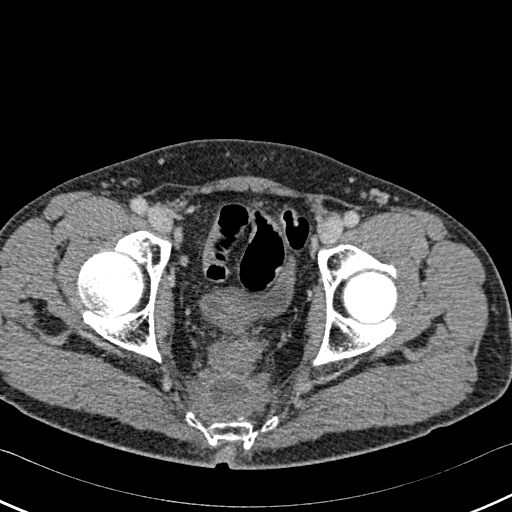 Computed tomography

The urinary bladder is located at (201,257,295,331). 3 bone regions are located at (314,245,401,364), (186,412,277,448), (78,231,171,361).